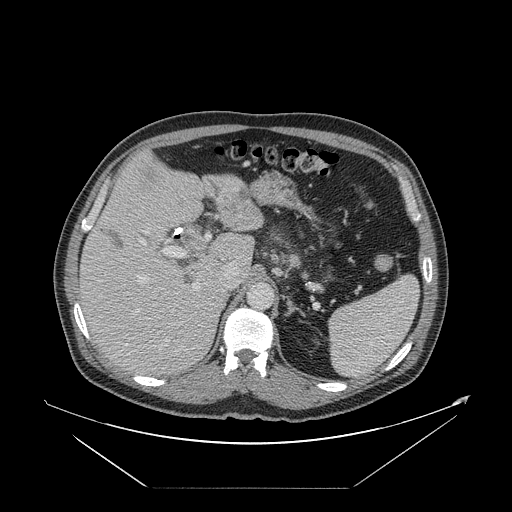

Liver | CT slice
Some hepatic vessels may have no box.
<segmentation>
  <hepatic_vessel>x1=140, y1=240, x2=145, y2=245; x1=132, y1=311, x2=138, y2=314; x1=193, y1=283, x2=199, y2=289; x1=221, y1=257, x2=223, y2=259; x1=137, y1=275, x2=146, y2=282; x1=205, y1=234, x2=209, y2=239; x1=166, y1=340, x2=168, y2=342; x1=144, y1=230, x2=148, y2=233; x1=175, y1=347, x2=182, y2=350; x1=199, y1=205, x2=201, y2=208; x1=216, y1=253, x2=248, y2=291; x1=164, y1=228, x2=185, y2=257</hepatic_vessel>
</segmentation>